240x240 | Slice 76/155 | Head
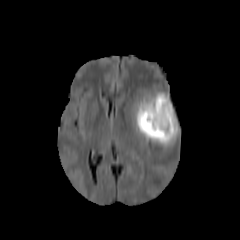
FLAIR MR image.
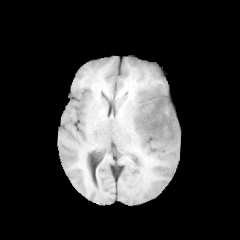
T1-weighted MRI.
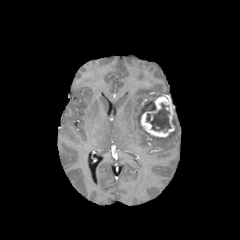
Same slice, post-contrast T1-weighted MR.
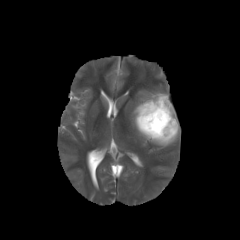
T2-weighted MR.
Annotated regions:
* enhancing tumor: <box>140,95,175,137</box>
* edema: <box>127,93,179,145</box>
* non-enhancing tumor core: <box>142,99,155,113</box>, <box>146,103,171,132</box>